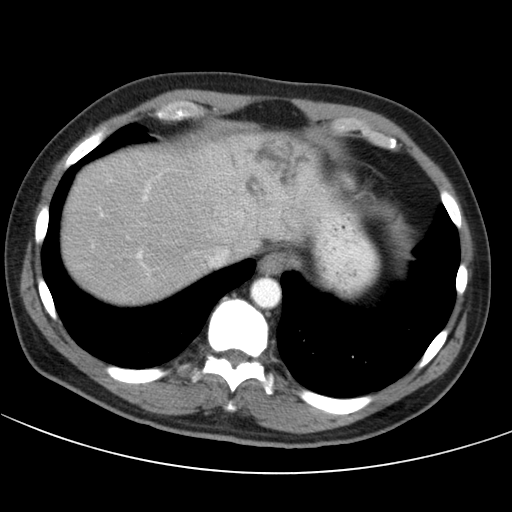
CT slice, 512x512

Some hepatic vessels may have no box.
hepatic_vessel:
  - (left=205, top=248, right=226, bottom=265)
  - (left=143, top=195, right=145, bottom=199)
  - (left=100, top=214, right=101, bottom=215)
  - (left=145, top=188, right=148, bottom=190)
liver_tumor:
  - (left=256, top=135, right=303, bottom=183)
  - (left=248, top=178, right=263, bottom=195)